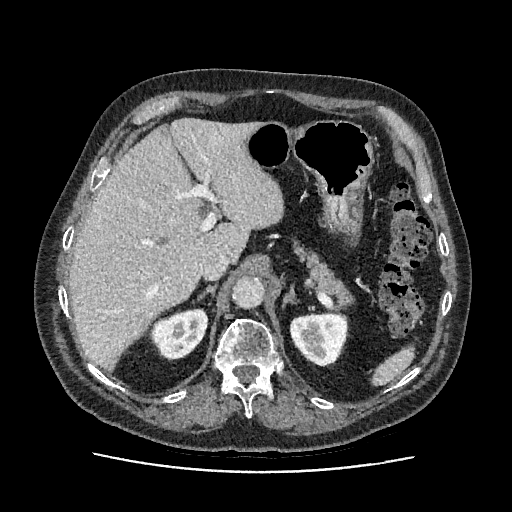 Computed tomography, 512x512 px

Segmented structures:
* liver: x1=69 y1=119 x2=282 y2=370
* kidney: x1=291 y1=314 x2=346 y2=364, x1=153 y1=310 x2=206 y2=358